CT image; Abdomen; 512x512 px; Field of view 438x438 mm

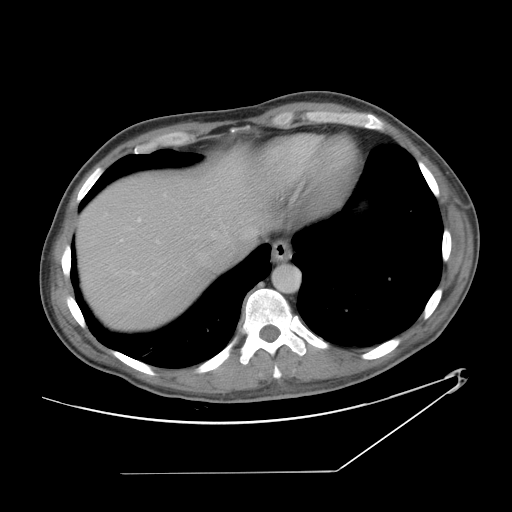

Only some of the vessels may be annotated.
Hepatic vessel: bounding box (211, 233, 214, 236), (134, 272, 135, 273), (253, 230, 255, 233), (138, 219, 140, 221).